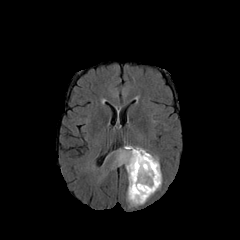
FLAIR MRI.
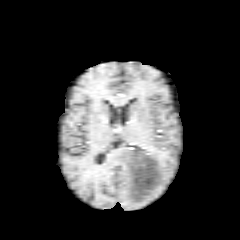
Same slice, T1-weighted MR image.
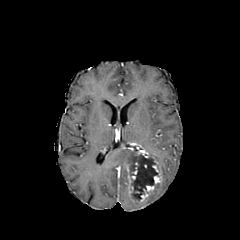
Post-contrast T1-weighted MRI of the same slice.
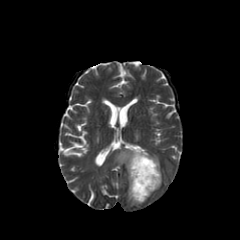
T2-weighted MR image.
3 edema regions are bounded by 114 146 133 169, 140 147 159 165, 127 183 161 206. The non-enhancing tumor core is bounded by 126 149 158 203. 3 enhancing tumor regions are bounded by 140 160 161 201, 131 162 138 179, 129 143 154 159.